240x240 px | Field of view 240x240 mm | Slice 50/155 | Head
FLAIR MR image.
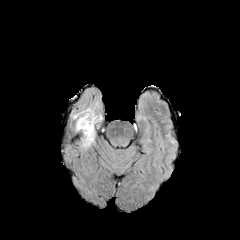
T1-weighted MR image.
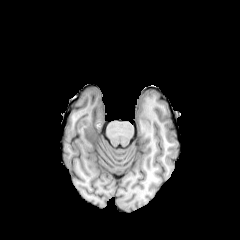
Post-contrast T1-weighted MRI.
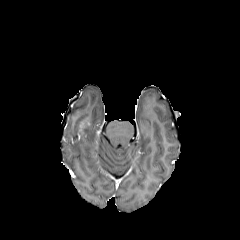
T2-weighted magnetic resonance.
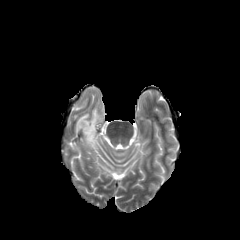
Findings:
- edema: box=[72, 102, 102, 149]